CT slice, Field of view 465x465 mm, Slice 32/103
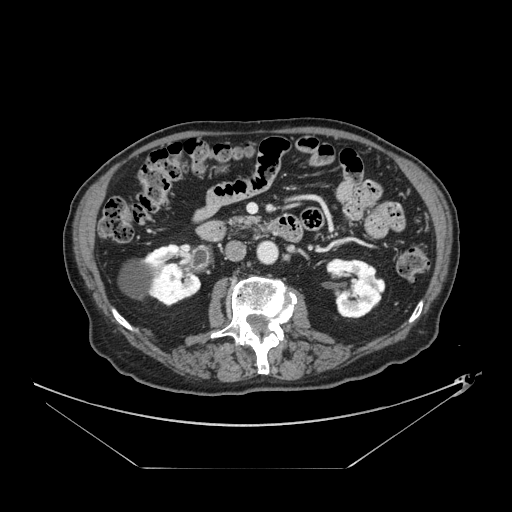 Annotated regions:
* pancreas: rect(230, 216, 257, 228)